Image size 512x512 | CT | Abdomen | Slice 45 of 141

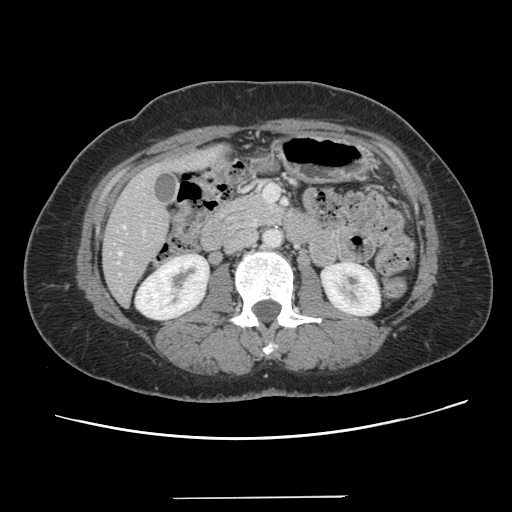

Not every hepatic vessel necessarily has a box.
Annotated regions:
- hepatic vessel: (left=123, top=226, right=125, bottom=228), (left=117, top=261, right=118, bottom=263), (left=118, top=251, right=121, bottom=255), (left=143, top=230, right=144, bottom=232)